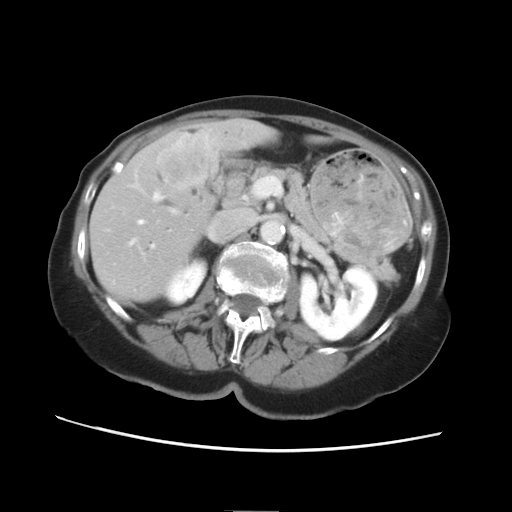 CT image
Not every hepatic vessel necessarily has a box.
hepatic vessel: bbox=[151, 245, 154, 247] | liver tumor: bbox=[158, 133, 215, 188]